FLAIR MR.
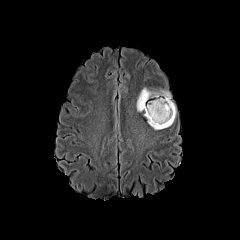
T1-weighted MRI.
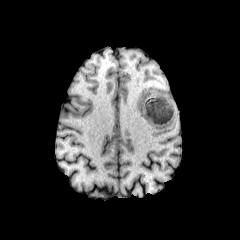
Post-contrast T1-weighted magnetic resonance.
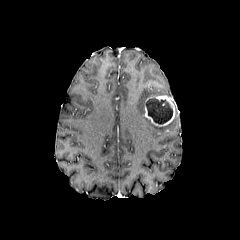
T2-weighted MR image.
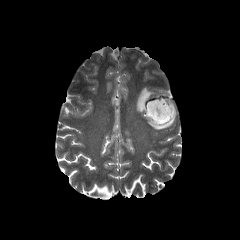
Image size 240x240
Segmented structures:
- non-enhancing tumor core: (146, 99, 172, 124)
- enhancing tumor: (142, 95, 176, 126)
- edema: (136, 87, 170, 111), (147, 119, 174, 129)